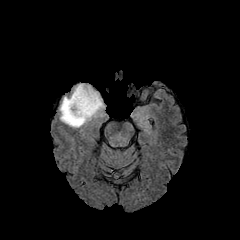
FLAIR MR.
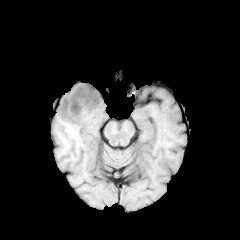
Same slice, T1-weighted magnetic resonance.
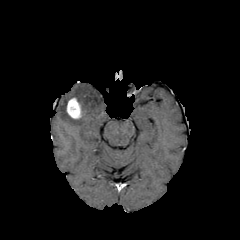
Post-contrast T1-weighted magnetic resonance.
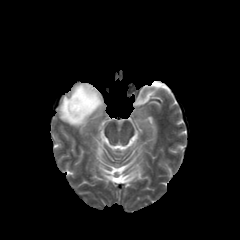
T2-weighted MR.
Head.
<segmentation>
  <edema>rect(59, 83, 104, 127)</edema>
  <enhancing_tumor>rect(66, 98, 84, 118)</enhancing_tumor>
</segmentation>